Slice 256/427 | CT scan slice | 512x512 | Liver
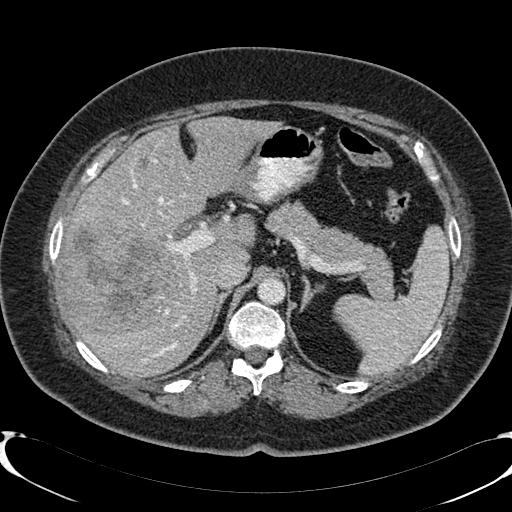
Annotated regions:
- liver: l=60, t=118, r=278, b=376
- liver lesion: l=61, t=216, r=175, b=332; l=139, t=158, r=147, b=166